CT scan slice | Abdomen
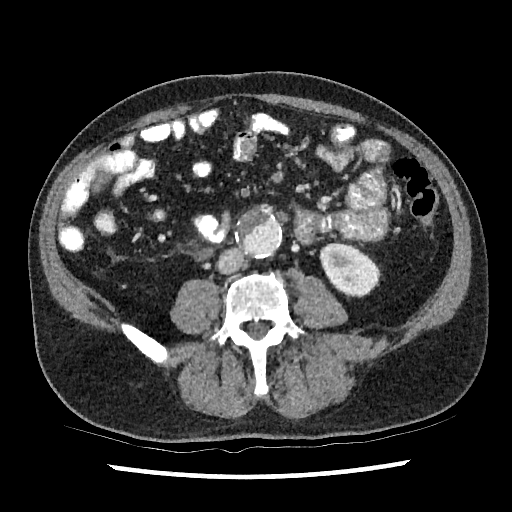
Kidney: bounding box region(325, 248, 379, 295).